CT slice

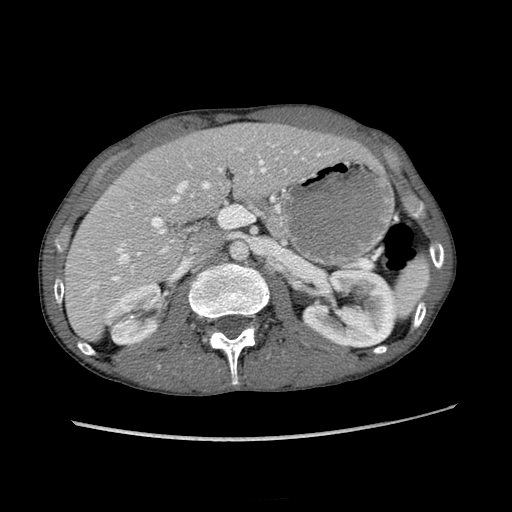 Liver — (64,121,374,341).
Kidney — (304,270,396,346), (107,285,165,343).